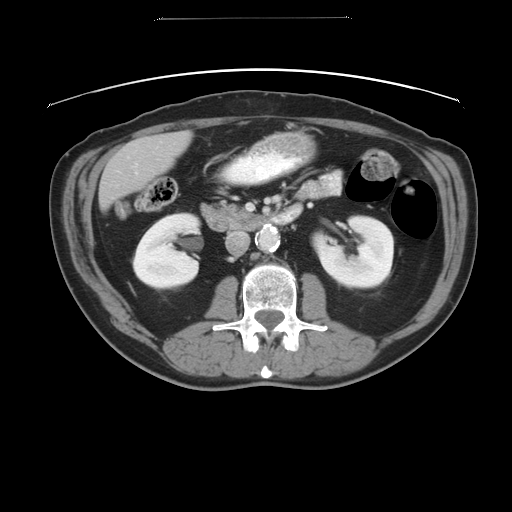
CT scan slice.
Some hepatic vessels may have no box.
hepatic vessel: (134, 163, 137, 172)